CT image | 512x512 px | Abdomen | Slice index 20

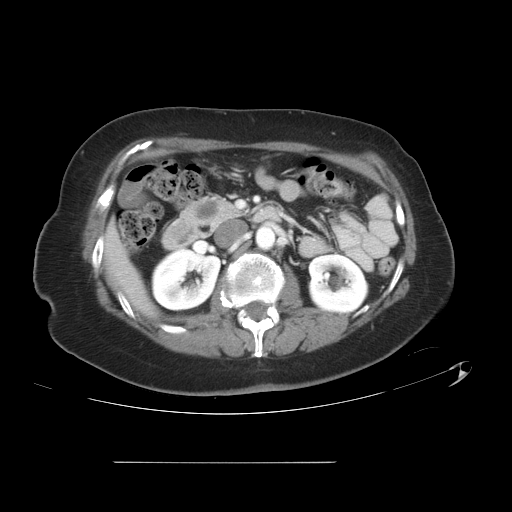 <segmentation>
  <pancreatic_tumor>199 199 217 218</pancreatic_tumor>
  <pancreas>182 194 241 228</pancreas>
</segmentation>